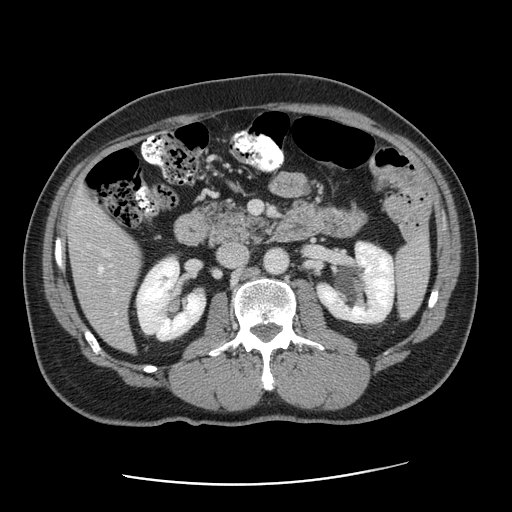

Liver; CT image

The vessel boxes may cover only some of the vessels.
Hepatic vessel: box(99, 265, 103, 273).